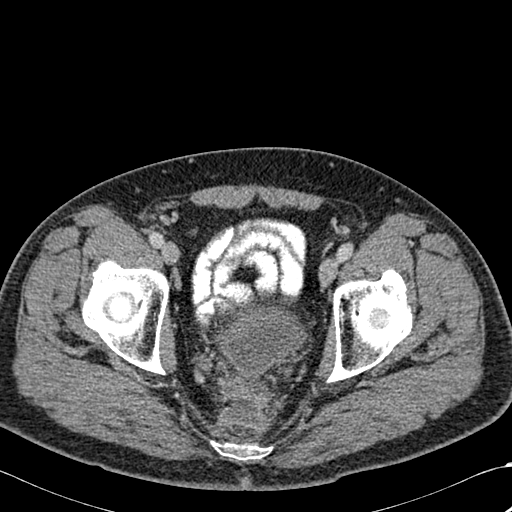 CT.
Bone at (left=328, top=269, right=411, bottom=381), (left=82, top=260, right=168, bottom=374), (left=215, top=443, right=265, bottom=459).